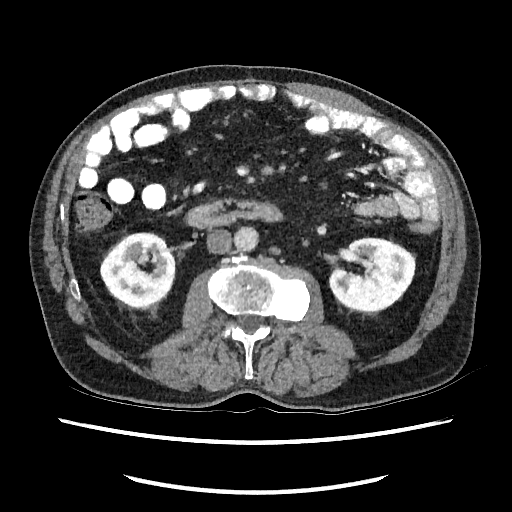
CT image. Abdomen. 2 kidney regions are bounded by (100,233,174,309), (329,238,415,314).